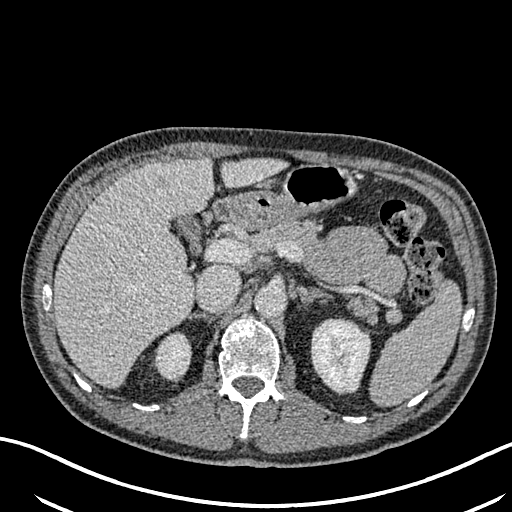 512x512 px. CT image.
<segmentation>
  <liver_lesion>rect(154, 175, 169, 187)</liver_lesion>
  <liver>rect(55, 159, 212, 386); rect(222, 158, 285, 188)</liver>
  <kidney>rect(312, 320, 369, 391); rect(157, 335, 189, 377)</kidney>
</segmentation>